CT, 512x512

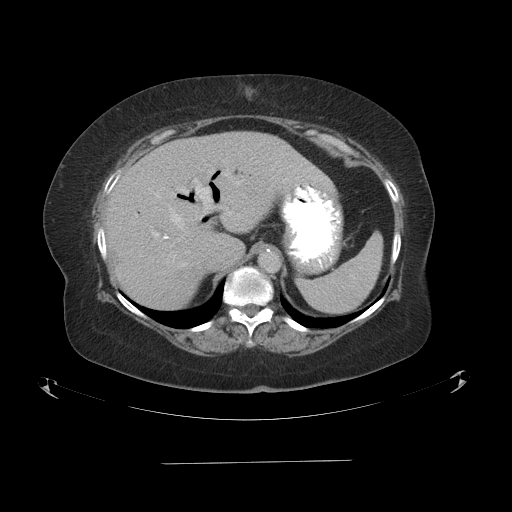

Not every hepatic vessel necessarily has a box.
{"hepatic_vessel": ["region(170, 209, 182, 227)", "region(152, 232, 158, 236)", "region(183, 189, 186, 192)", "region(195, 180, 213, 213)"]}